Image size 240x240 | Image width 240 mm | Head
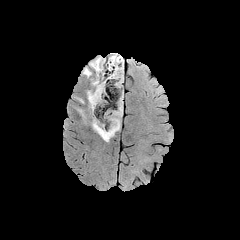
FLAIR MR.
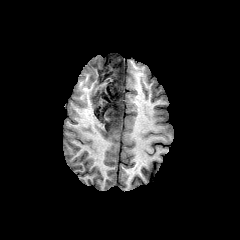
T1-weighted magnetic resonance of the same slice.
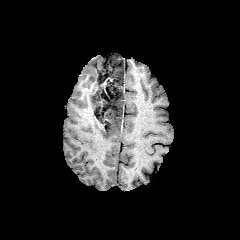
Post-contrast T1-weighted MR image.
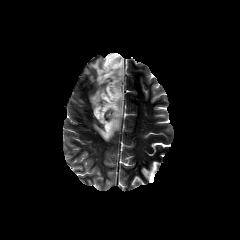
T2-weighted MR image.
3 edema regions appear at box(118, 71, 123, 87); box(84, 57, 106, 110); box(93, 92, 123, 141). 3 non-enhancing tumor core regions are located at box(94, 90, 105, 99); box(98, 55, 121, 89); box(100, 119, 116, 134).